Prostate
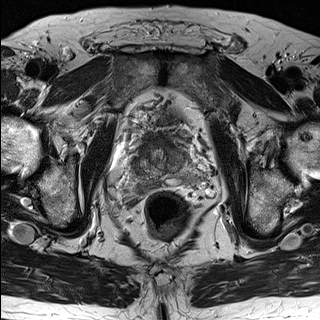
T2-weighted MR.
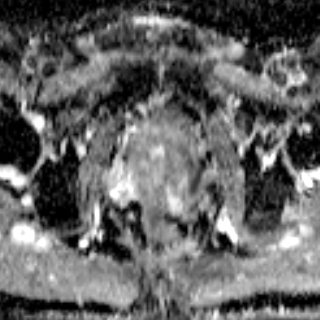
ADC MRI.
<segmentation>
  <prostate_transition_zone>x1=134 y1=140 x2=195 y2=187</prostate_transition_zone>
</segmentation>